Field of view 472 mm wide, 0.80 mm slice spacing, Slice 324 of 845, CT scan slice, Abdomen 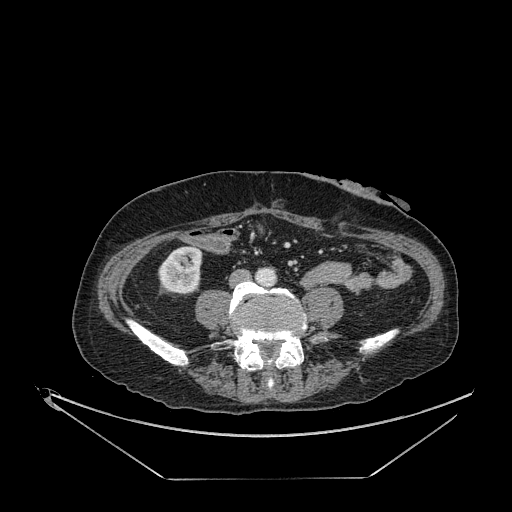
The kidney is at (left=159, top=247, right=201, bottom=293).